Field of view 240 mm wide, 1.00 mm slice spacing. Brain.
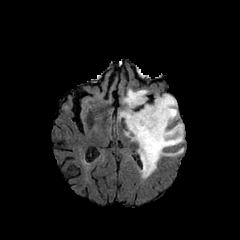
FLAIR MR image.
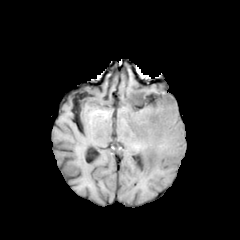
Same slice, T1-weighted MR.
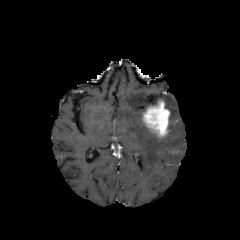
Same slice, post-contrast T1-weighted MR.
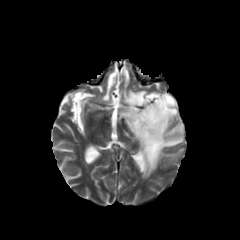
Same slice, T2-weighted MR.
Enhancing tumor — 140:98:171:139.
Edema — 117:86:184:178.